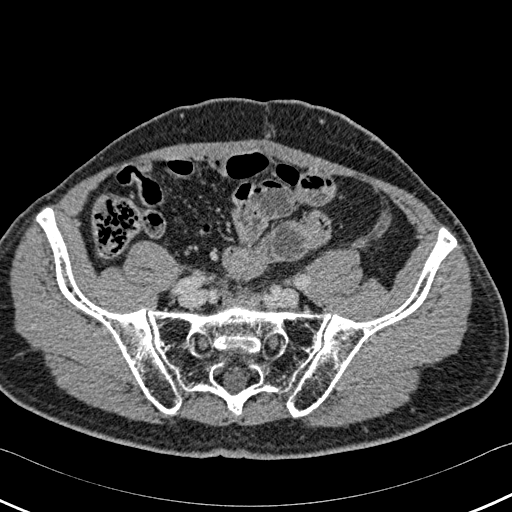

CT.
Bone — 37, 208, 456, 417.